CT slice. Abdomen. 512x512. Slice index 538. 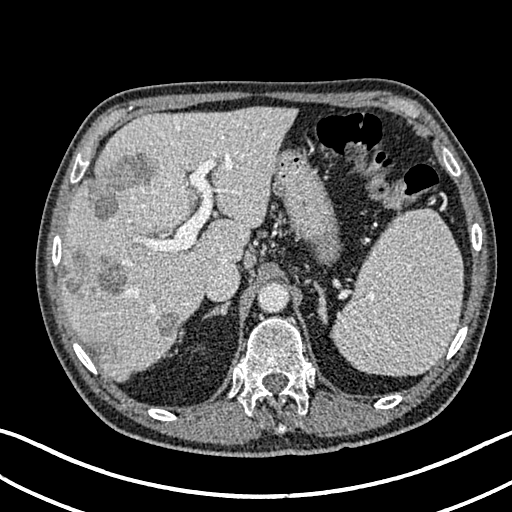
<segmentation>
  <liver><box>64,107,296,378</box></liver>
  <hepatic_lesion><box>87,155,156,218</box>, <box>156,315,179,336</box>, <box>65,250,127,298</box>, <box>92,339,109,354</box></hepatic_lesion>
</segmentation>